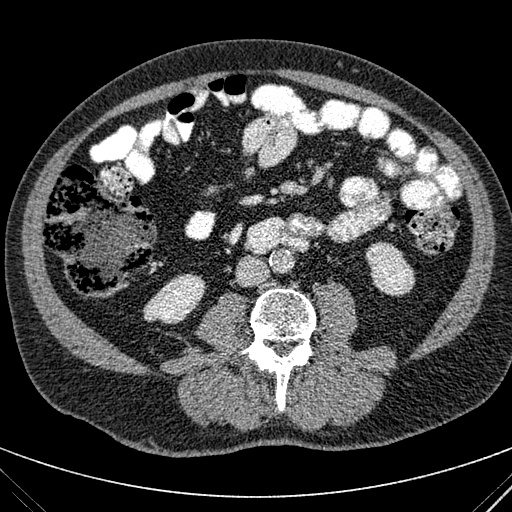
Abdomen | 512x512 | CT image
2 kidney regions are located at 143 274 204 322, 366 242 414 295.